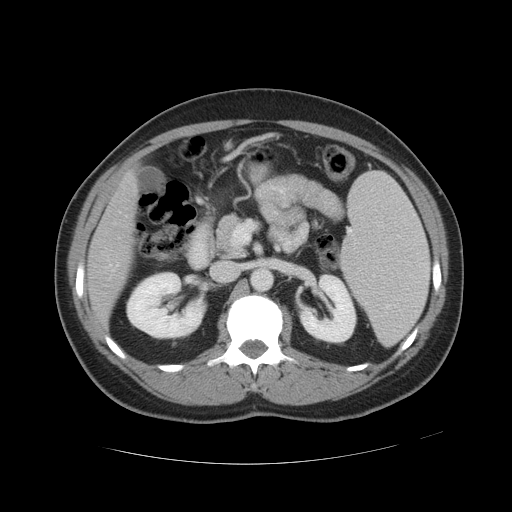
CT scan slice, 512x512

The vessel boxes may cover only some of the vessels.
- hepatic vessel: [109, 264, 111, 265], [116, 263, 118, 265]